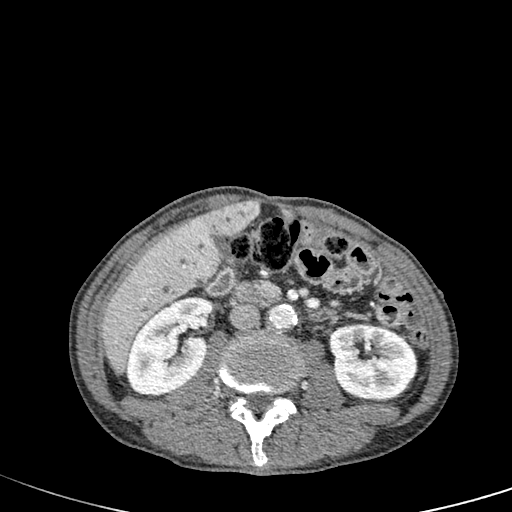

CT image

The focal liver lesion is bounded by [211,201,258,236]. 2 kidney regions are bounded by [330,325,416,399], [127,298,211,394]. The liver is bounded by [102,210,224,375].